CT scan slice, Field of view 386 mm wide, 1.50 mm slice spacing 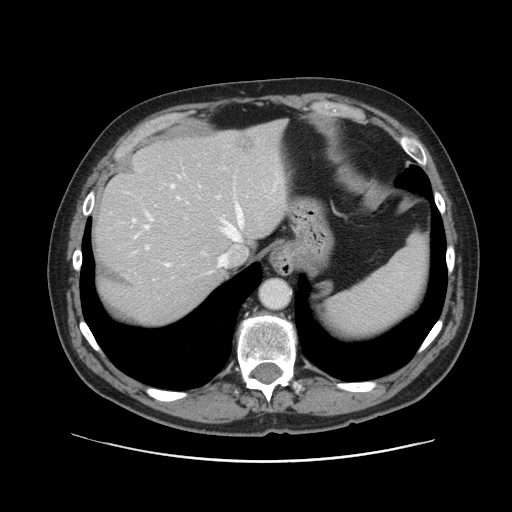
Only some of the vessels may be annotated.
10 hepatic vessel regions are bounded by region(171, 184, 173, 187); region(235, 201, 243, 225); region(222, 220, 240, 240); region(144, 225, 148, 229); region(177, 197, 179, 199); region(134, 235, 136, 238); region(164, 263, 170, 265); region(146, 246, 148, 248); region(133, 219, 135, 221); region(146, 212, 152, 220). The liver tumor lies within region(236, 134, 254, 153).